Abdomen, Computed tomography, Slice 96/142
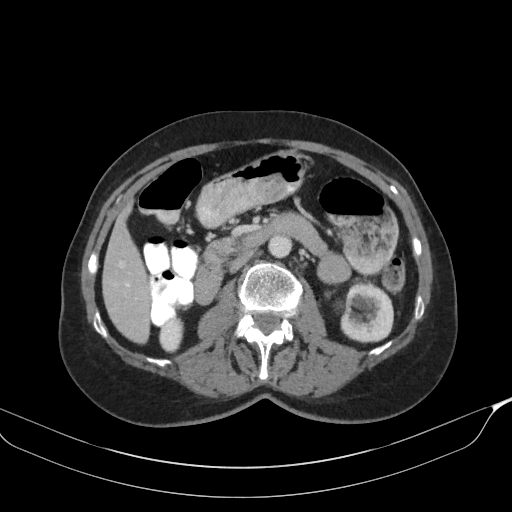

Pancreas at [211, 244, 231, 262].